320x320, Slice 13 of 20
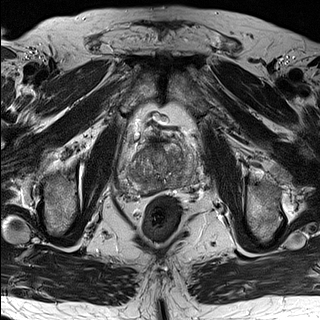
T2-weighted MRI.
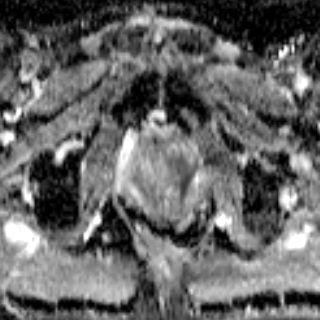
ADC magnetic resonance.
prostate peripheral zone: <bbox>123, 150, 196, 191</bbox> | prostate transition zone: <bbox>124, 139, 191, 181</bbox>